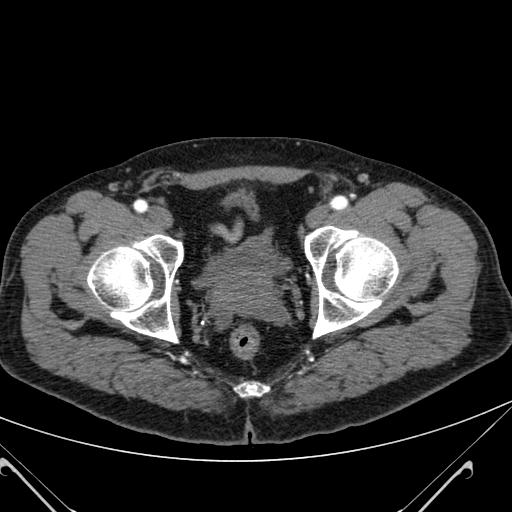
CT | Pelvis
2 urinary bladder regions are located at left=223, top=190, right=258, bottom=219; left=208, top=228, right=279, bottom=277.